Image size 512x512, CT slice

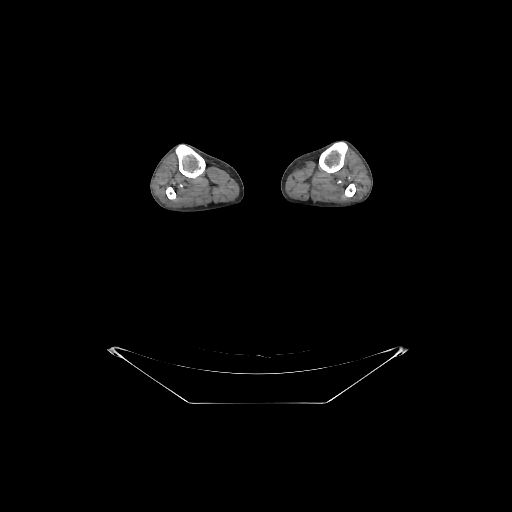 Annotated regions:
• bone: (x1=176, y1=145, x2=205, y2=178), (x1=319, y1=142, x2=347, y2=172), (x1=345, y1=184, x2=355, y2=196), (x1=166, y1=187, x2=175, y2=199)